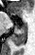

Medial temporal lobe, Magnetic resonance

Posterior hippocampus — l=12, t=23, r=26, b=45.